FLAIR MR image.
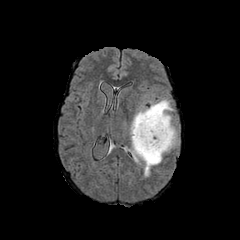
T1-weighted MRI.
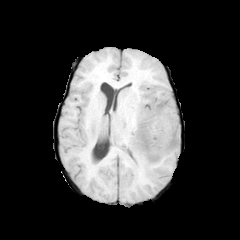
Post-contrast T1-weighted MR image.
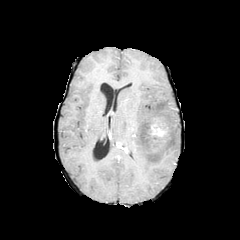
T2-weighted magnetic resonance.
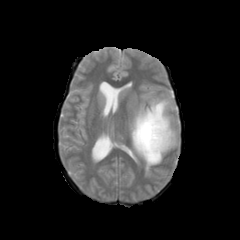
Image size 240x240; Head
edema:
  - (130,98,178,176)
enhancing_tumor:
  - (150,121,166,142)
non-enhancing_tumor_core:
  - (132,116,167,153)